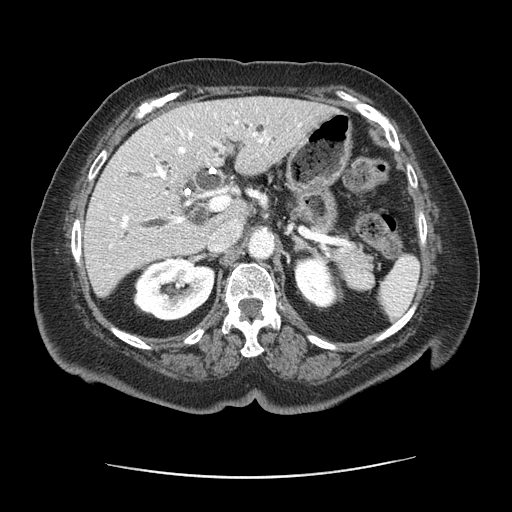 CT slice, Abdomen

Pancreas — (x1=327, y1=235, x2=374, y2=291).